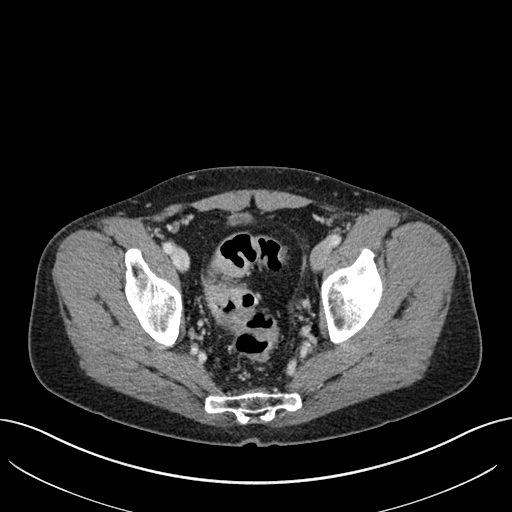 Image size 512x512, CT
{
  "colon_tumor": [
    "<bbox>204, 286, 253, 327</bbox>",
    "<bbox>210, 252, 249, 276</bbox>"
  ]
}